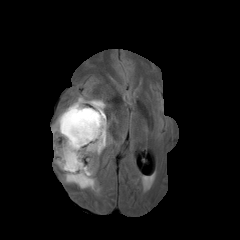
FLAIR magnetic resonance.
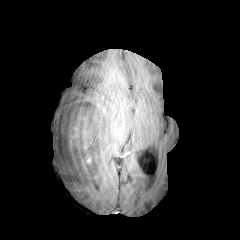
T1-weighted MR.
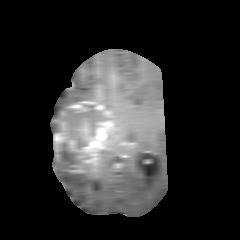
Post-contrast T1-weighted magnetic resonance of the same slice.
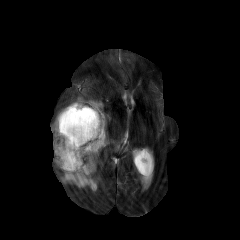
Same slice, T2-weighted magnetic resonance.
Image size 240x240
{"non-enhancing_tumor_core": ["(left=58, top=109, right=95, bottom=135)", "(left=56, top=142, right=89, bottom=170)"], "enhancing_tumor": ["(left=54, top=101, right=112, bottom=171)"], "edema": ["(left=51, top=95, right=99, bottom=191)", "(left=90, top=99, right=105, bottom=106)"]}